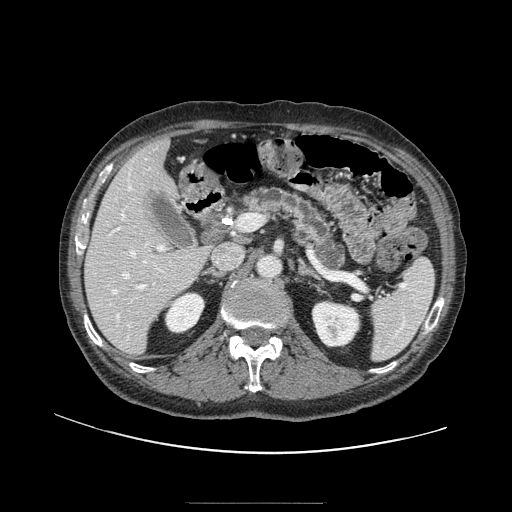 CT scan slice

pancreas: (243,188,345,269)